CT image, Chest, Field of view 360 mm wide, 0.80 mm slice spacing, Image size 512x512, Slice 566 of 689

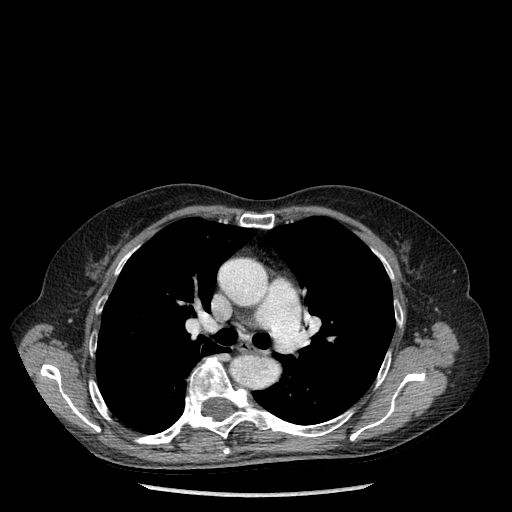 3 lung regions are bounded by bbox(253, 216, 394, 424); bbox(253, 333, 269, 348); bbox(96, 218, 255, 433). 11 bone regions appear at bbox(39, 363, 100, 431); bbox(89, 380, 110, 420); bbox(240, 213, 274, 228); bbox(350, 371, 425, 440); bbox(115, 251, 131, 274); bbox(89, 335, 96, 354); bbox(376, 252, 393, 278); bbox(376, 352, 390, 387); bbox(394, 300, 403, 326); bbox(96, 297, 104, 312); bbox(135, 356, 352, 444).